Liver; CT scan slice; Slice index 580
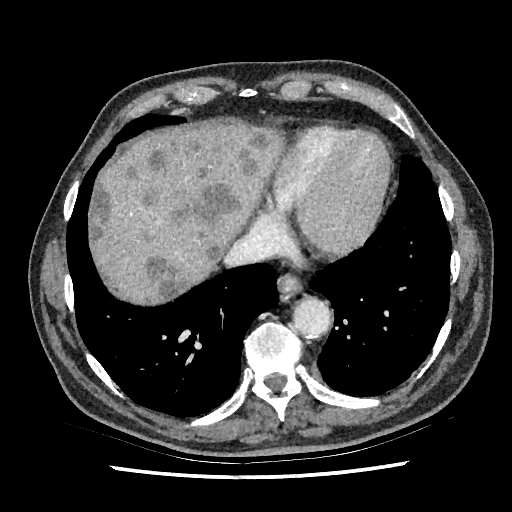
Liver — l=88, t=120, r=285, b=303.
Liver lesion — l=238, t=130, r=274, b=175; l=90, t=179, r=110, b=241; l=206, t=246, r=221, b=266; l=143, t=188, r=157, b=206; l=197, t=230, r=205, b=238; l=125, t=165, r=139, b=179; l=171, t=182, r=241, b=228; l=150, t=149, r=166, b=171; l=197, t=167, r=208, b=177; l=145, t=255, r=183, b=298; l=187, t=136, r=201, b=150.